FLAIR MRI.
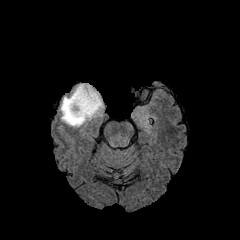
T1-weighted MR image.
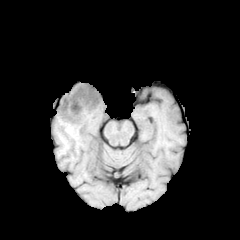
Post-contrast T1-weighted magnetic resonance.
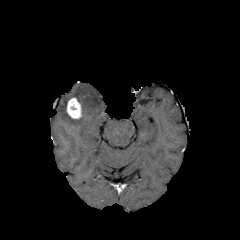
T2-weighted MR image.
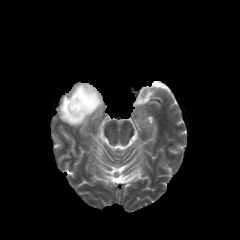
Image size 240x240
edema: rect(59, 83, 103, 127) | enhancing tumor: rect(67, 98, 82, 119)